Slice 476 of 696. Image width 339 mm. 512x512. Computed tomography.
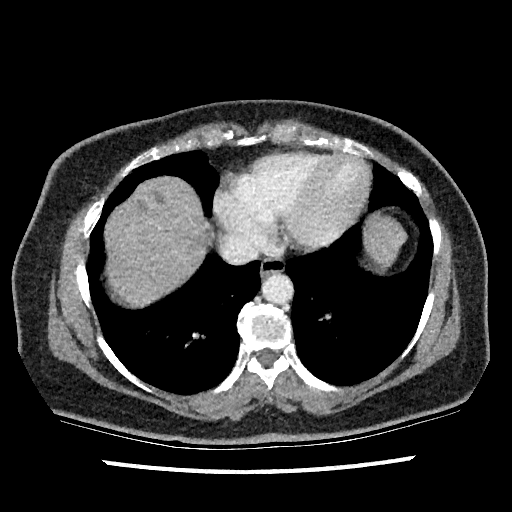

Liver at (x1=365, y1=218, x2=406, y2=263), (x1=105, y1=177, x2=206, y2=305).
Focal liver lesion at (x1=138, y1=201, x2=148, y2=212), (x1=152, y1=192, x2=163, y2=204).